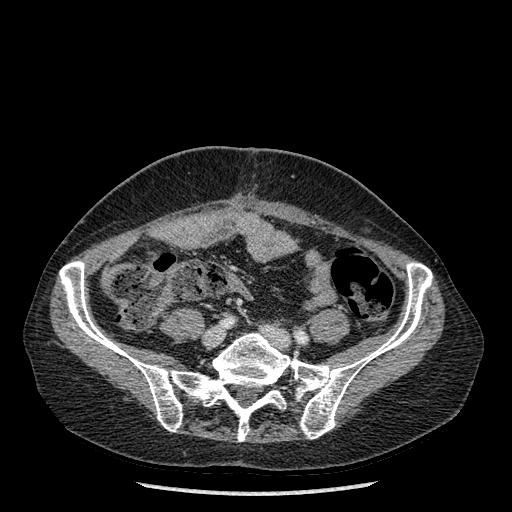
CT image

Bone = (59,261,432,441).